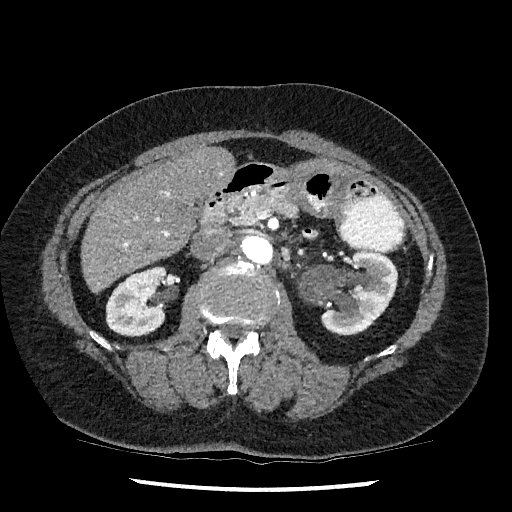

Liver; Image size 512x512; CT
liver: box(81, 146, 235, 293); box(296, 161, 355, 177) | kidney: box(106, 267, 176, 335); box(322, 250, 397, 334)